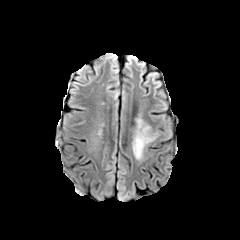
FLAIR MR.
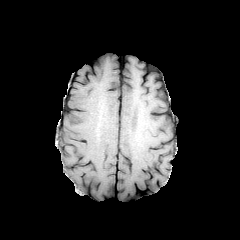
T1-weighted MR.
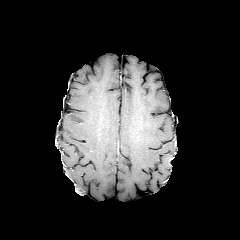
Same slice, post-contrast T1-weighted magnetic resonance.
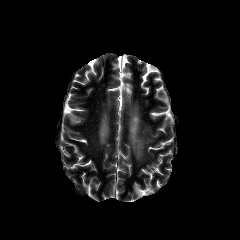
T2-weighted MR of the same slice.
Edema: x1=132, y1=122, x2=152, y2=159.